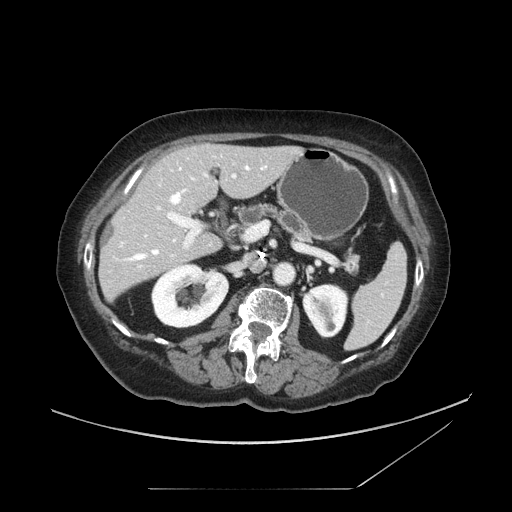

Image size 512x512; CT
{
  "pancreas": [
    "<box>237,202,309,241</box>",
    "<box>346,255,357,271</box>"
  ]
}